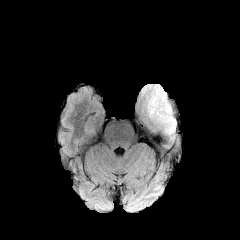
FLAIR MR.
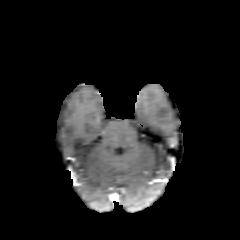
T1-weighted MRI.
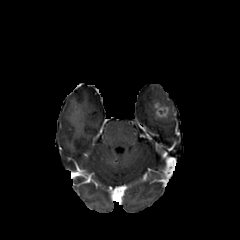
Same slice, post-contrast T1-weighted MR.
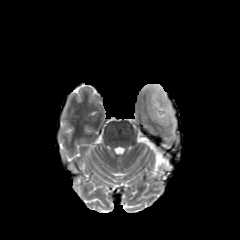
T2-weighted MRI.
240x240; Brain
The edema is bounded by left=147, top=86, right=176, bottom=139. The enhancing tumor appears at left=154, top=102, right=168, bottom=117.